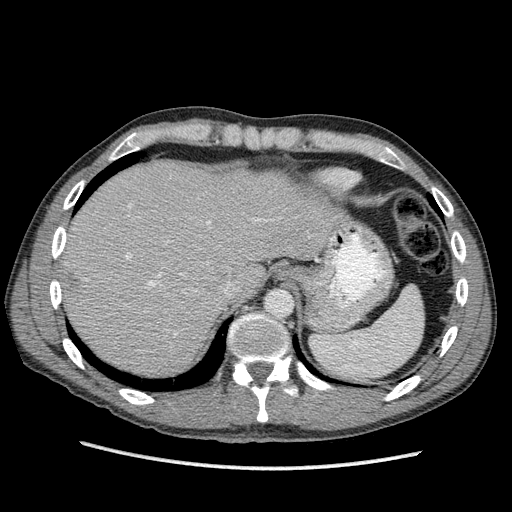
Abdomen; CT scan slice

The liver lesion is at x1=63 y1=270 x2=79 y2=289. The liver is located at x1=58 y1=160 x2=339 y2=377.